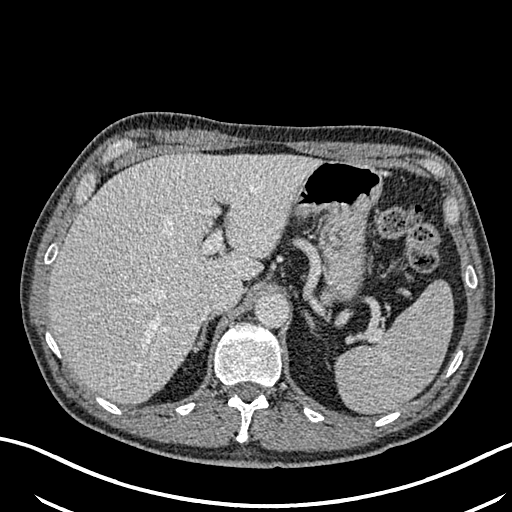

CT image. Abdomen.

Liver: bounding box x1=49, y1=154, x2=320, y2=404.